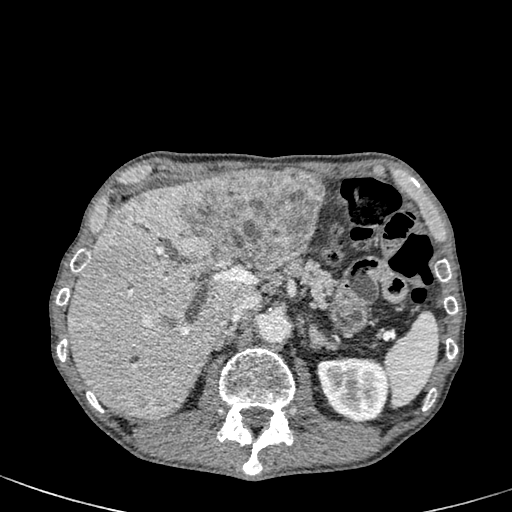
Computed tomography

Annotated regions:
- liver: 67, 180, 249, 418
- hepatic lesion: 135, 395, 147, 407; 183, 169, 325, 275; 161, 315, 176, 327; 113, 229, 124, 237
- kidney: 318, 359, 393, 420